Brain.
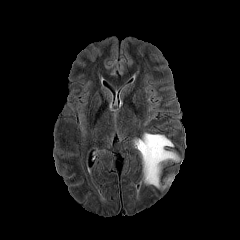
FLAIR MRI.
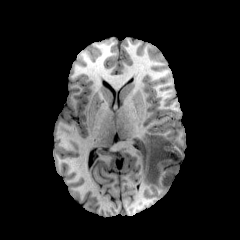
T1-weighted MR image of the same slice.
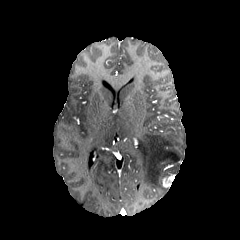
Same slice, post-contrast T1-weighted MR.
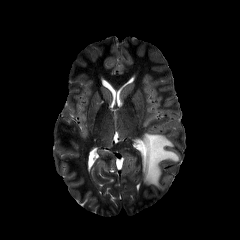
Same slice, T2-weighted MR.
The enhancing tumor appears at region(162, 176, 174, 187). The edema is located at region(137, 133, 179, 190).